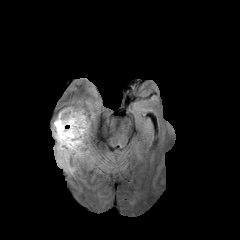
FLAIR MRI.
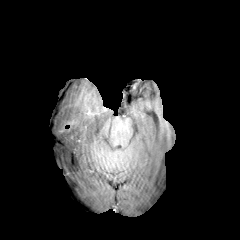
T1-weighted MR.
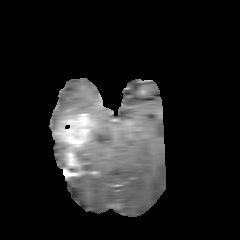
Post-contrast T1-weighted MR image of the same slice.
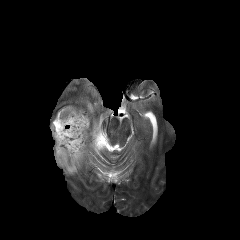
T2-weighted MR.
240x240
{
  "edema": [
    "left=51, top=105, right=84, bottom=174",
    "left=77, top=144, right=89, bottom=161"
  ],
  "non-enhancing_tumor_core": [
    "left=57, top=143, right=65, bottom=159"
  ],
  "enhancing_tumor": [
    "left=53, top=113, right=93, bottom=167"
  ]
}